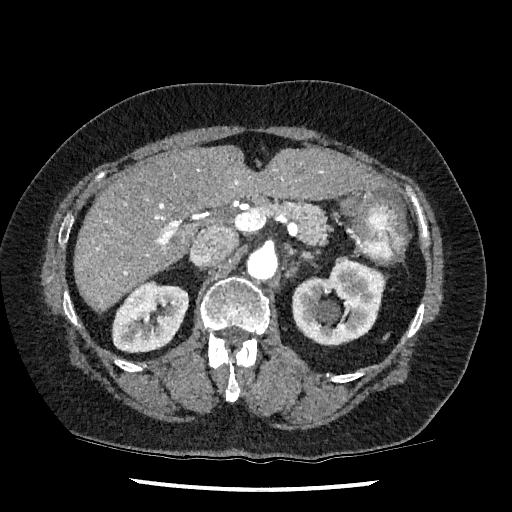

CT
- kidney: x1=293, y1=258, x2=384, y2=344; x1=113, y1=282, x2=188, y2=352
- liver: x1=74, y1=146, x2=389, y2=311